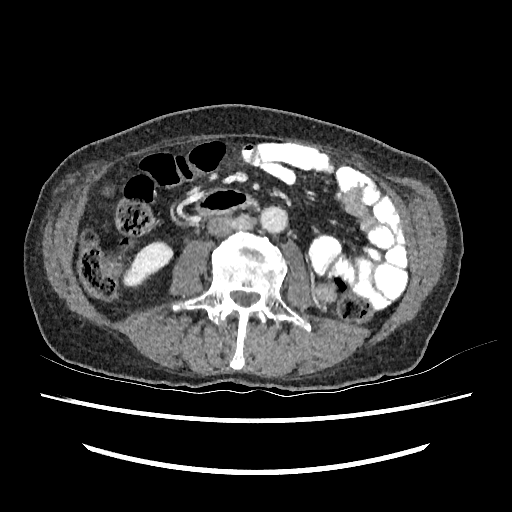 CT image; Abdomen; 512x512
* kidney: 125 242 172 285